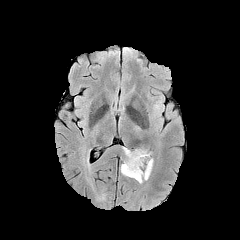
FLAIR MR image.
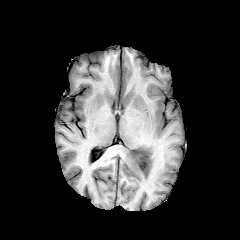
T1-weighted MRI.
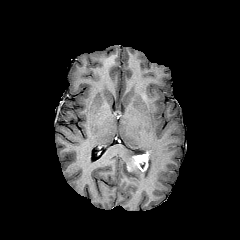
Post-contrast T1-weighted MR image.
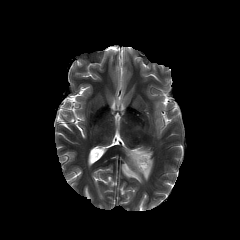
Same slice, T2-weighted MR image.
Head | 240x240
The enhancing tumor is at {"x1": 132, "y1": 152, "x2": 149, "y2": 170}. The edema is at {"x1": 120, "y1": 146, "x2": 153, "y2": 183}.